Slice 466 of 654. CT scan slice. Abdomen. Image size 512x512. Field of view 400x400 mm.

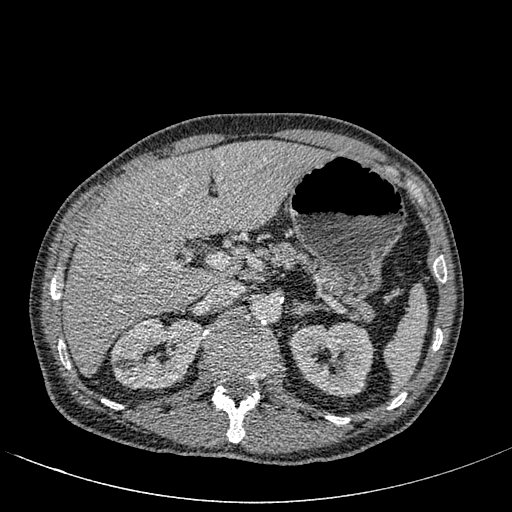

liver: 62:141:329:376 | kidney: 111:319:202:388, 290:323:372:396